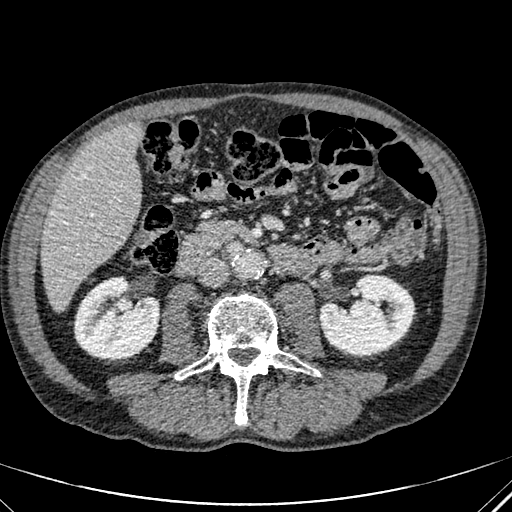

CT image, 512x512
Kidney — x1=75 y1=278 x2=158 y2=358, x1=320 y1=276 x2=413 y2=354.
Liver — x1=41 y1=121 x2=141 y2=308.